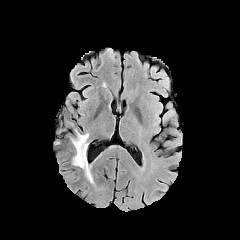
FLAIR MRI.
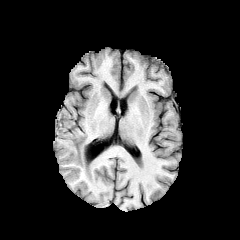
T1-weighted magnetic resonance of the same slice.
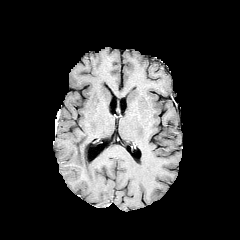
Same slice, post-contrast T1-weighted MRI.
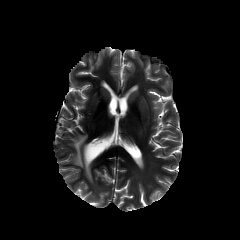
T2-weighted MRI of the same slice.
edema: x1=69, y1=129, x2=93, y2=182